CT, Abdomen, Image width 345 mm 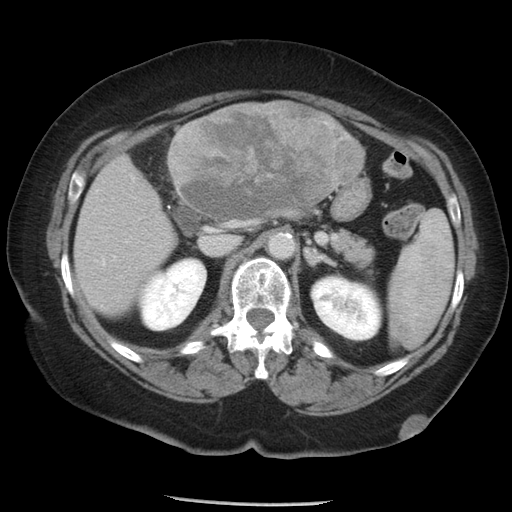
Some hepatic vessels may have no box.
Hepatic vessel — bbox(101, 259, 104, 265); bbox(130, 175, 133, 179); bbox(113, 256, 115, 260).
Liver tumor — bbox(180, 104, 363, 219).